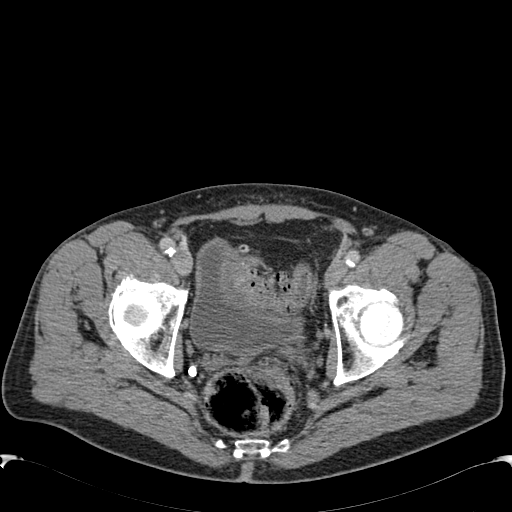 Pelvis. CT scan slice.
Annotated regions:
• urinary bladder: (x1=189, y1=236, x2=304, y2=357)